Slice 53 of 155; Field of view 240 mm wide, 1.00 mm slice spacing; Head
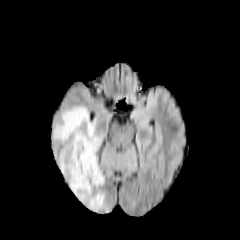
FLAIR MR image.
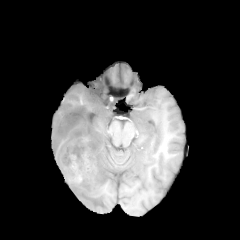
T1-weighted MR image of the same slice.
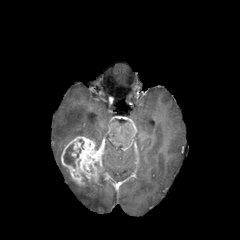
Post-contrast T1-weighted MRI.
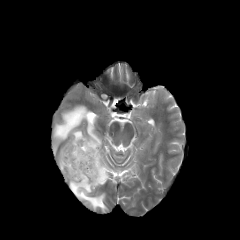
T2-weighted magnetic resonance.
non-enhancing_tumor_core:
  - bbox(82, 178, 97, 185)
  - bbox(63, 144, 76, 167)
enhancing_tumor:
  - bbox(61, 135, 109, 186)
edema:
  - bbox(52, 105, 107, 211)